Computed tomography, Liver, Field of view 438x438 mm, Image size 512x512
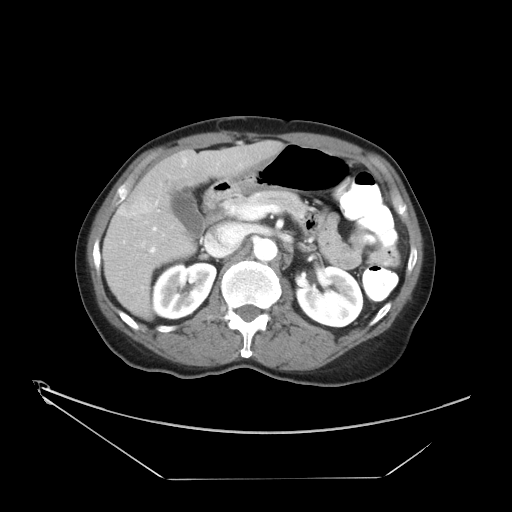 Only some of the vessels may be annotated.
The liver tumor is bounded by bbox(135, 200, 153, 214). 5 hepatic vessel regions appear at bbox(156, 202, 157, 203); bbox(182, 158, 186, 166); bbox(141, 243, 144, 246); bbox(153, 227, 155, 230); bbox(150, 248, 154, 251).